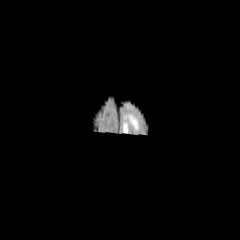
FLAIR MRI.
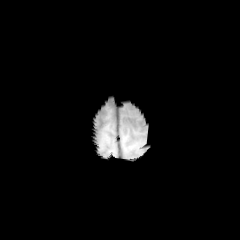
T1-weighted MRI of the same slice.
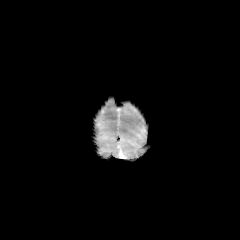
Post-contrast T1-weighted MR of the same slice.
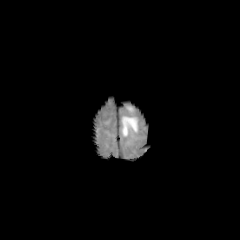
T2-weighted MR.
edema: 122, 116, 138, 136